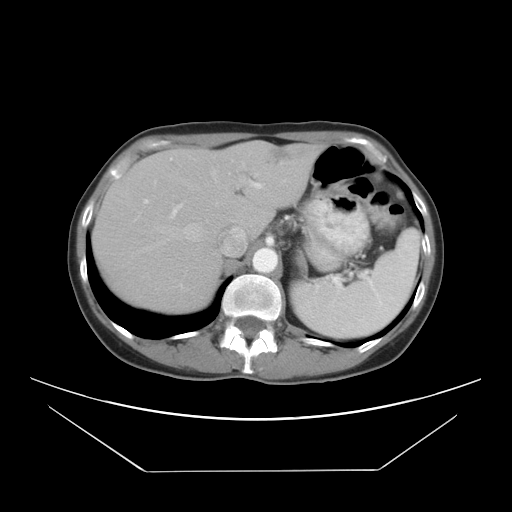
Liver, CT
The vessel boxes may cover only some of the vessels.
Hepatic vessel = (162, 227, 163, 232), (241, 162, 244, 168), (215, 201, 217, 205), (169, 204, 181, 218), (143, 199, 147, 202), (286, 162, 292, 162), (179, 283, 181, 286), (236, 184, 238, 186), (256, 183, 263, 188), (170, 157, 171, 158), (282, 178, 284, 181), (239, 175, 252, 185).
Liver tumor = (268, 150, 292, 167).